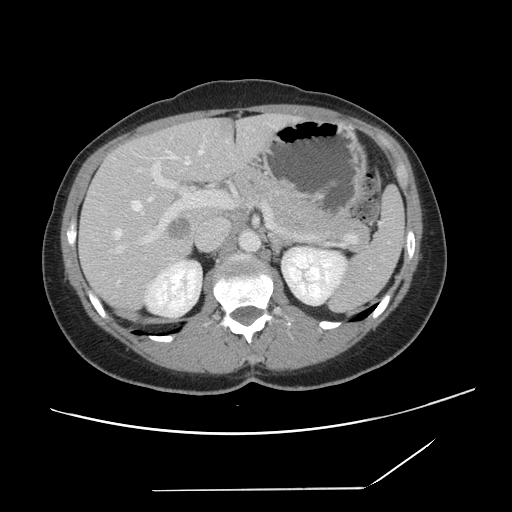 Computed tomography
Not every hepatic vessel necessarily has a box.
Hepatic vessel: 163:150:172:158, 199:148:203:153, 132:200:143:213, 148:198:152:200, 117:246:123:251, 113:230:120:237, 137:169:142:170, 185:156:189:163, 151:162:159:182.
Liver tumor: 167:218:191:241.